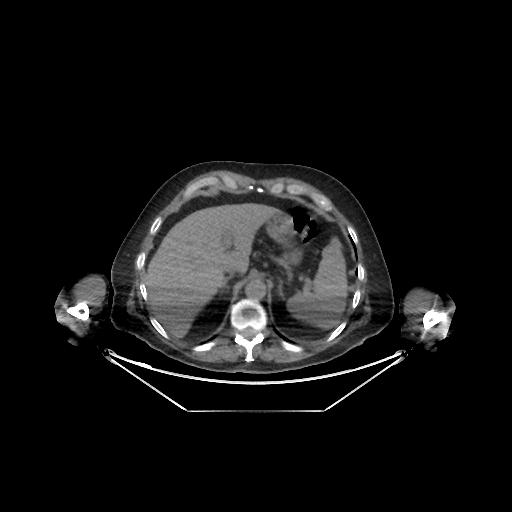
CT scan slice
liver: region(143, 204, 277, 337)